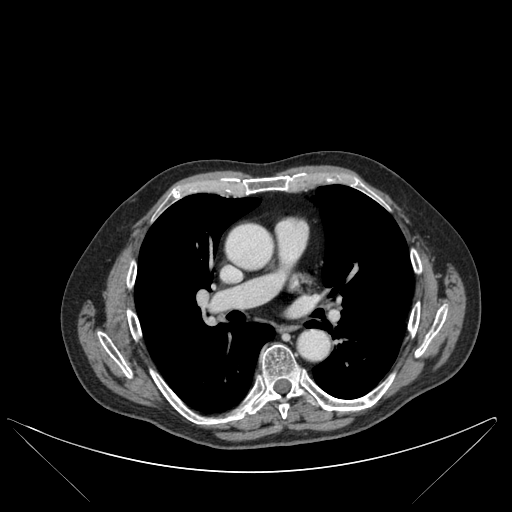

CT image. Thorax. 512x512. Lung = (x1=134, y1=193, x2=274, y2=412), (x1=304, y1=185, x2=413, y2=398).
Bone = (x1=127, y1=261, x2=136, y2=287), (x1=354, y1=179, x2=381, y2=202), (x1=98, y1=332, x2=132, y2=377), (x1=127, y1=310, x2=141, y2=338), (x1=232, y1=176, x2=294, y2=194), (x1=411, y1=249, x2=421, y2=272), (x1=408, y1=302, x2=419, y2=336), (x1=415, y1=306, x2=447, y2=356), (x1=150, y1=345, x2=394, y2=424), (x1=171, y1=190, x2=179, y2=197).